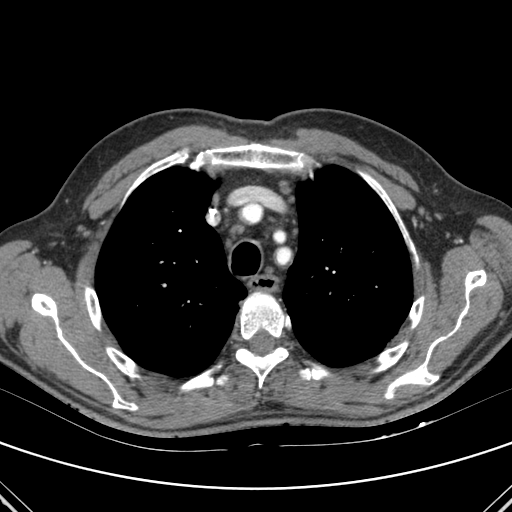

Thorax. CT slice. 512x512 px.

<segmentation>
  <lung>{"x1": 283, "y1": 165, "x2": 412, "y2": 367}, {"x1": 95, "y1": 166, "x2": 246, "y2": 377}</lung>
  <bone>{"x1": 384, "y1": 270, "x2": 486, "y2": 398}, {"x1": 129, "y1": 149, "x2": 187, "y2": 193}, {"x1": 85, "y1": 286, "x2": 100, "y2": 329}, {"x1": 106, "y1": 347, "x2": 139, "y2": 377}, {"x1": 217, "y1": 376, "x2": 227, "y2": 384}, {"x1": 190, "y1": 143, "x2": 308, "y2": 169}, {"x1": 409, "y1": 296, "x2": 424, "y2": 328}, {"x1": 31, "y1": 293, "x2": 137, "y2": 410}, {"x1": 239, "y1": 292, "x2": 290, "y2": 340}, {"x1": 181, "y1": 369, "x2": 213, "y2": 390}, {"x1": 236, "y1": 347, "x2": 288, "y2": 387}, {"x1": 360, "y1": 172, "x2": 417, "y2": 260}, {"x1": 300, "y1": 365, "x2": 329, "y2": 379}, {"x1": 375, "y1": 341, "x2": 407, "y2": 371}</bone>
</segmentation>